Field of view 240 mm wide, 1.00 mm slice spacing. 240x240. Slice index 55.
FLAIR magnetic resonance.
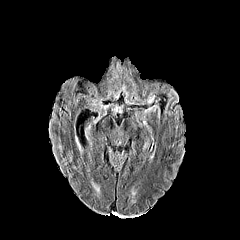
T1-weighted magnetic resonance.
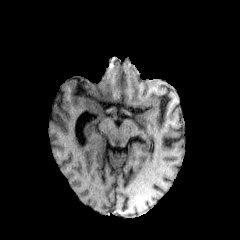
Post-contrast T1-weighted MR.
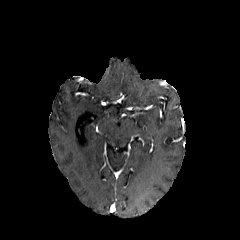
T2-weighted MR image.
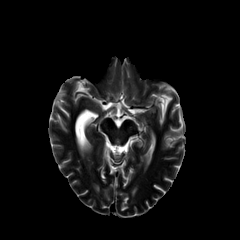
Edema at (144, 96, 159, 118).